CT image. 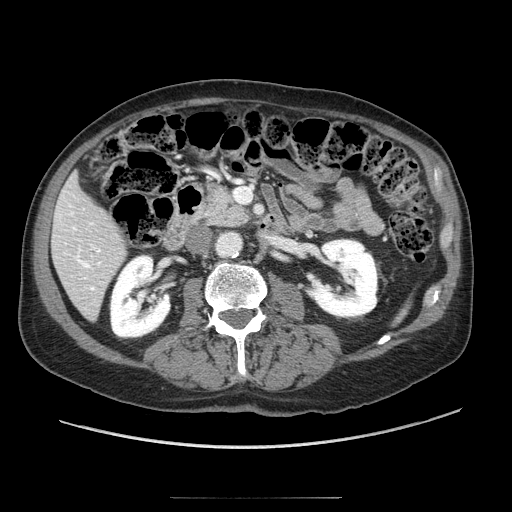
Pancreatic tumor: (x1=215, y1=190, x2=230, y2=208).
Pancreas: (x1=207, y1=186, x2=248, y2=226).